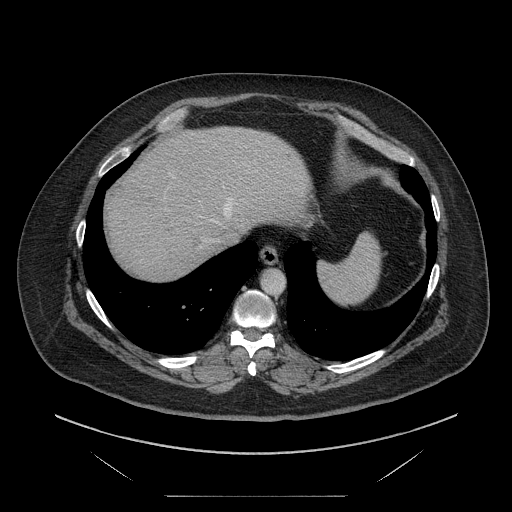

Abdomen; 512x512 px; CT
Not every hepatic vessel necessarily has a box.
{"hepatic_vessel": ["bbox=[222, 197, 236, 219]", "bbox=[200, 246, 201, 247]", "bbox=[202, 238, 218, 242]", "bbox=[221, 231, 225, 234]", "bbox=[210, 220, 224, 227]"]}